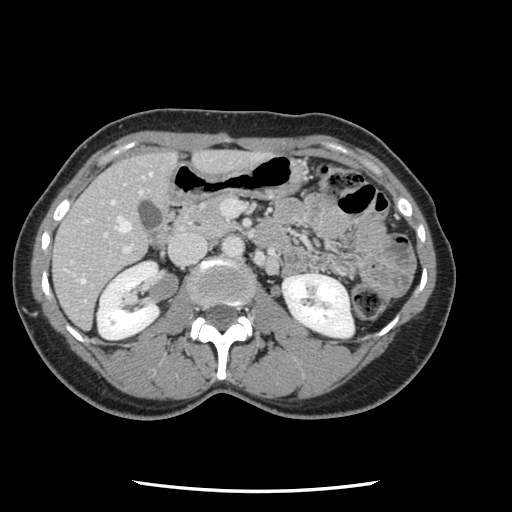
CT scan slice; Liver
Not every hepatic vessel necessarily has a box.
4 hepatic vessel regions are located at (117, 217, 129, 231), (124, 247, 129, 251), (112, 201, 113, 202), (81, 279, 84, 282).